Head
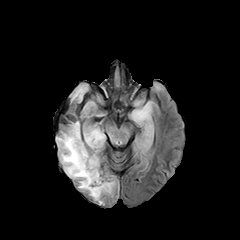
FLAIR MR image.
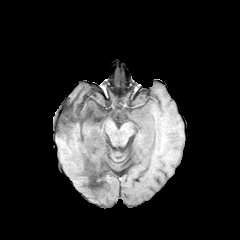
T1-weighted MRI of the same slice.
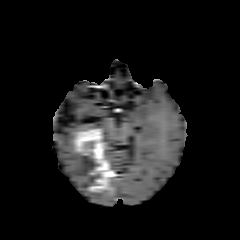
Post-contrast T1-weighted MRI.
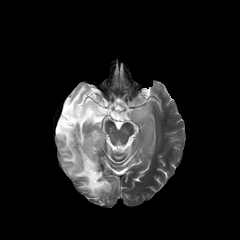
T2-weighted MR of the same slice.
5 non-enhancing tumor core regions are bounded by box(59, 102, 103, 134); box(104, 172, 115, 193); box(88, 170, 101, 187); box(84, 141, 94, 157); box(94, 161, 109, 171). 2 enhancing tumor regions are located at box(88, 170, 111, 191); box(74, 129, 103, 163). 3 edema regions appear at box(130, 102, 151, 123); box(69, 84, 104, 118); box(56, 122, 108, 202).